CT image; Abdomen 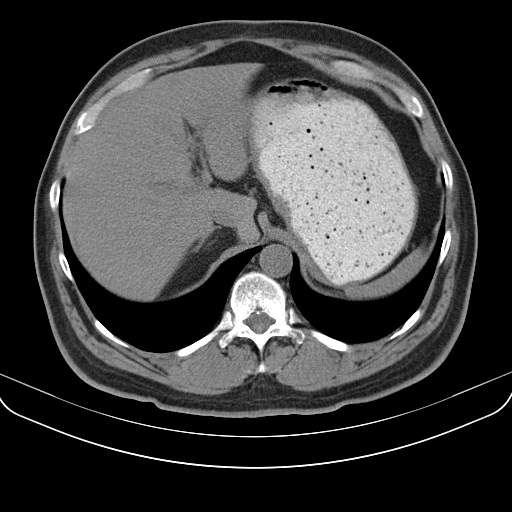

<segmentation>
  <spleen>(350,251,422,298)</spleen>
</segmentation>